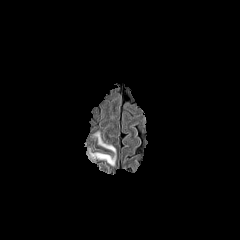
FLAIR MR.
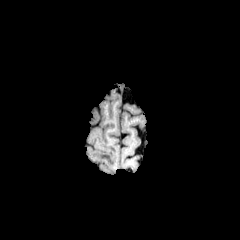
Same slice, T1-weighted MR.
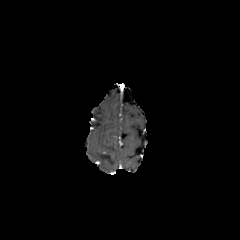
Post-contrast T1-weighted magnetic resonance of the same slice.
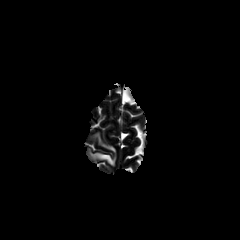
T2-weighted MR image.
Image size 240x240
edema: {"x1": 90, "y1": 152, "x2": 115, "y2": 165}, {"x1": 96, "y1": 133, "x2": 116, "y2": 152}